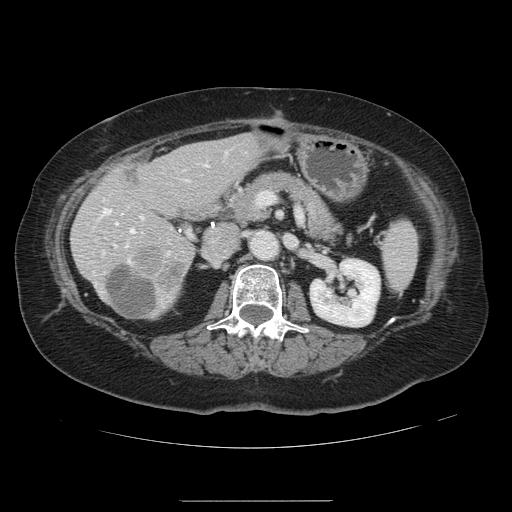 CT slice.

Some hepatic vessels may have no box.
liver_tumor:
  - (x1=132, y1=245, x2=187, y2=290)
  - (x1=109, y1=266, x2=158, y2=316)
hepatic_vessel:
  - (x1=99, y1=208, x2=109, y2=217)
  - (x1=204, y1=164, x2=207, y2=165)
  - (x1=184, y1=179, x2=187, y2=180)
  - (x1=166, y1=251, x2=168, y2=254)
  - (x1=101, y1=251, x2=103, y2=254)
  - (x1=125, y1=243, x2=127, y2=246)
  - (x1=225, y1=152, x2=226, y2=154)
  - (x1=127, y1=259, x2=130, y2=262)
  - (x1=235, y1=184, x2=236, y2=185)
  - (x1=140, y1=215, x2=142, y2=218)
  - (x1=130, y1=228, x2=133, y2=231)
  - (x1=115, y1=222, x2=117, y2=224)